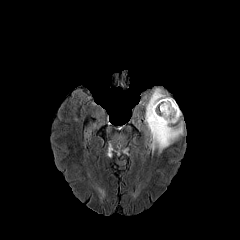
FLAIR MRI.
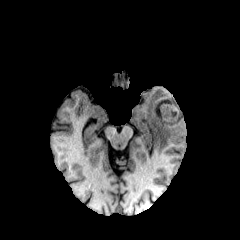
T1-weighted MR.
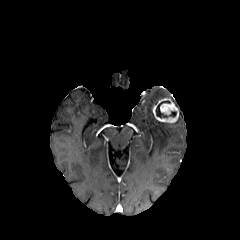
Same slice, post-contrast T1-weighted MR.
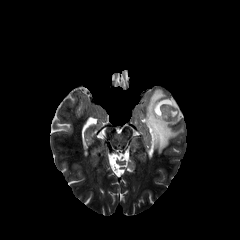
T2-weighted MR image of the same slice.
Brain
Enhancing tumor = (151,99,179,124).
Edema = (142,88,183,153).
Non-enhancing tumor core = (156,100,170,118).